Chest; 512x512 px; Slice index 472; Computed tomography 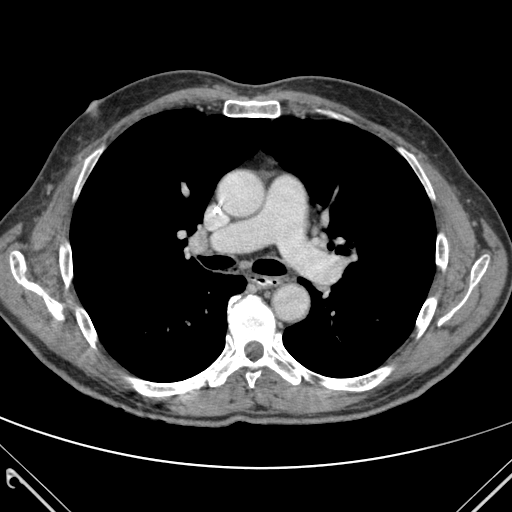
{
  "bone": [
    "76:309:96:347",
    "129:295:390:396",
    "223:100:282:117",
    "60:245:72:286",
    "438:255:488:325",
    "10:251:63:319",
    "400:149:434:197",
    "416:298:436:336",
    "436:234:447:268",
    "74:150:100:196"
  ],
  "lung": [
    "70:109:435:382"
  ]
}